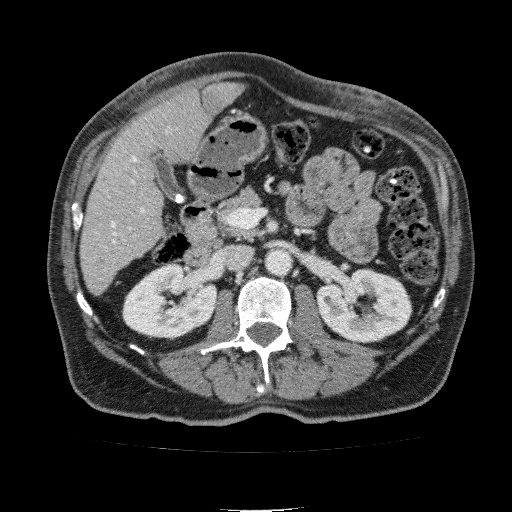 CT slice, Abdomen, 512x512
2 kidney regions appear at (x1=317, y1=270, x2=410, y2=341), (x1=123, y1=265, x2=215, y2=336). The liver is bounded by (x1=81, y1=81, x2=242, y2=293).